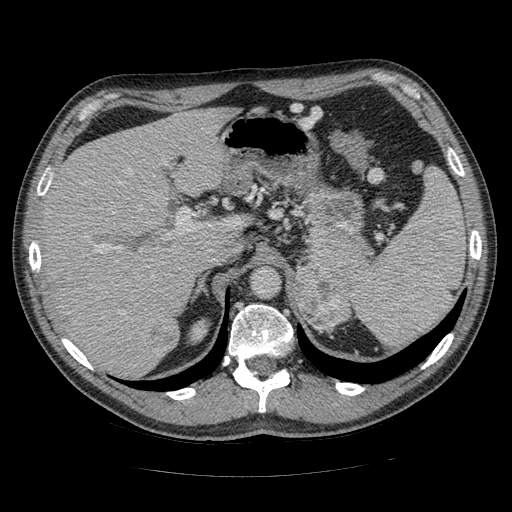 CT image | 512x512 px
The pancreatic tumor is bounded by <bbox>295, 265, 352, 329</bbox>. 2 pancreas regions are located at <bbox>293, 278, 301, 315</bbox>, <bbox>303, 227, 370, 290</bbox>.